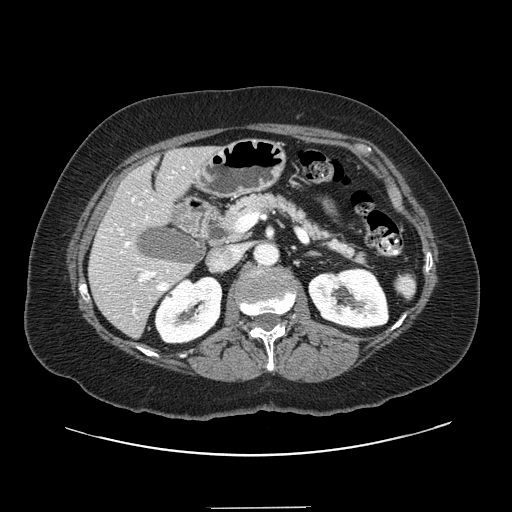 Image size 512x512; CT scan slice; Abdomen

Segmented structures:
* pancreas: (x1=218, y1=193, x2=367, y2=265)